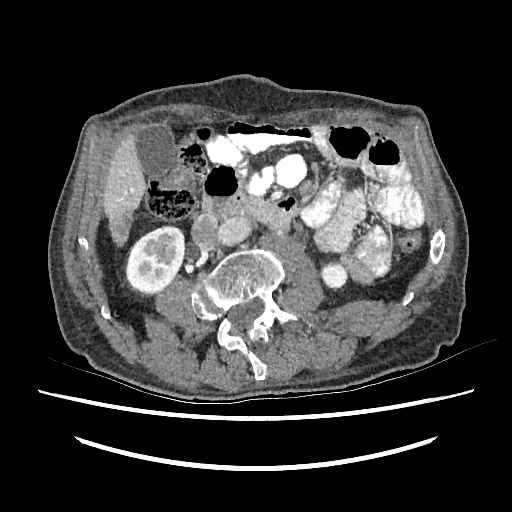

Computed tomography
The liver is bounded by left=104, top=136, right=144, bottom=244. 2 kidney regions are bounded by left=127, top=227, right=184, bottom=292; left=323, top=265, right=346, bottom=286. The focal liver lesion appears at left=114, top=209, right=130, bottom=242.